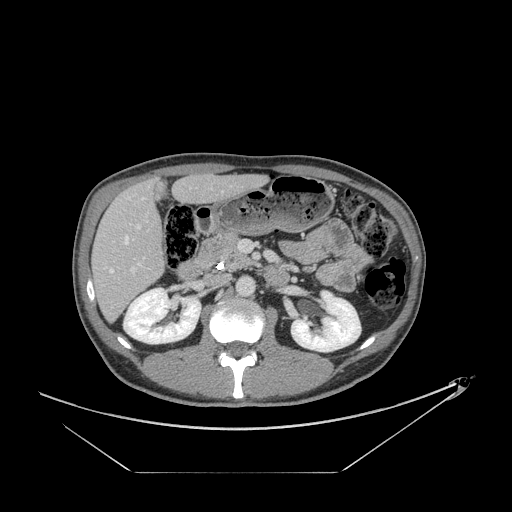

Computed tomography. Pancreatic tumor: {"x1": 222, "y1": 238, "x2": 236, "y2": 255}.
Pancreas: {"x1": 198, "y1": 236, "x2": 234, "y2": 261}.